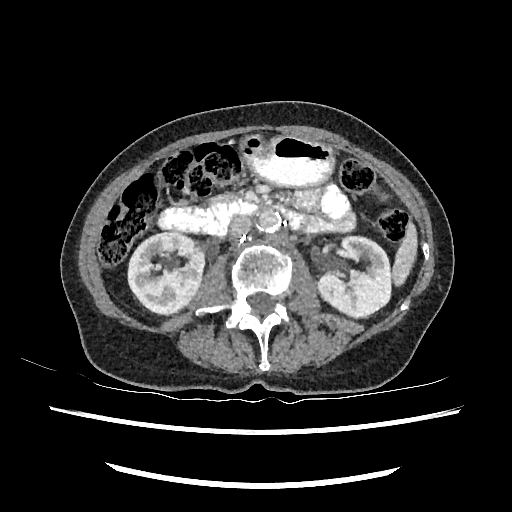

Abdomen, CT slice, 512x512 px
kidney:
  - <box>128,233,204,313</box>
  - <box>319,237,390,316</box>